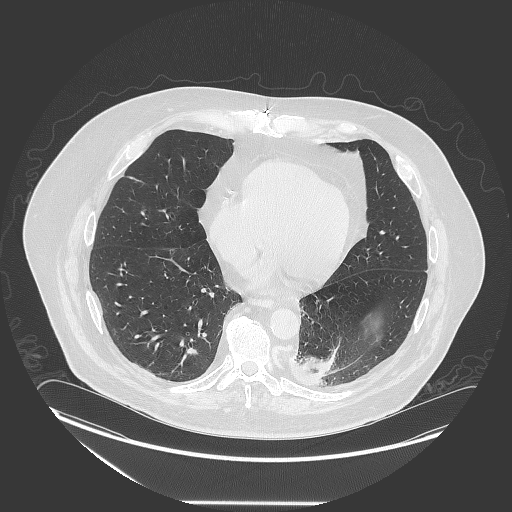

CT scan slice. Thorax. Image size 512x512.

{
  "lung_tumor": [
    "l=289, t=336, r=342, b=387"
  ]
}